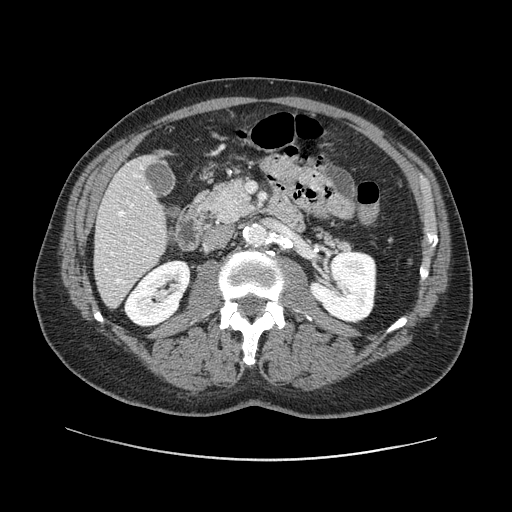
CT image
pancreas: region(314, 225, 356, 251); region(201, 174, 255, 224)